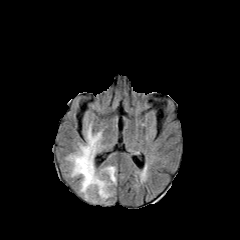
FLAIR MRI.
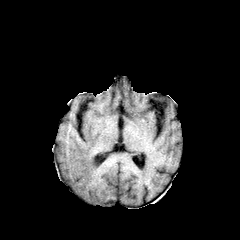
Same slice, T1-weighted MRI.
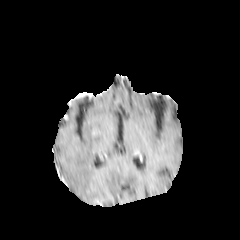
Post-contrast T1-weighted MR of the same slice.
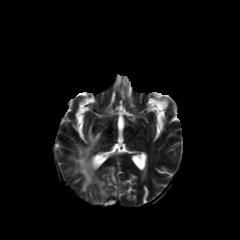
T2-weighted MRI.
Brain. 240x240 px.
<segmentation>
  <edema>{"x1": 67, "y1": 124, "x2": 116, "y2": 203}</edema>
</segmentation>